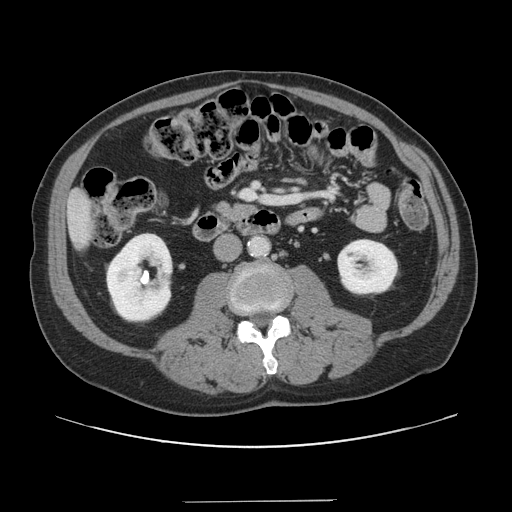

Abdomen; 512x512 px; CT slice

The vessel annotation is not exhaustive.
<segmentation>
  <hepatic_vessel>[x1=241, y1=190, x2=255, y2=198], [x1=270, y1=200, x2=272, y2=201]</hepatic_vessel>
</segmentation>